CT scan slice 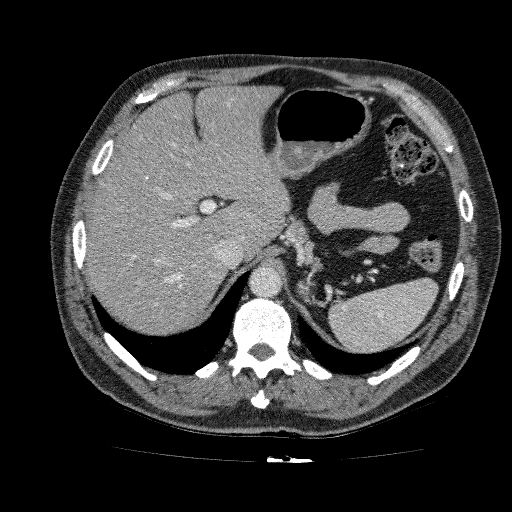

The liver is located at <bbox>86, 85, 290, 334</bbox>.